CT; Liver 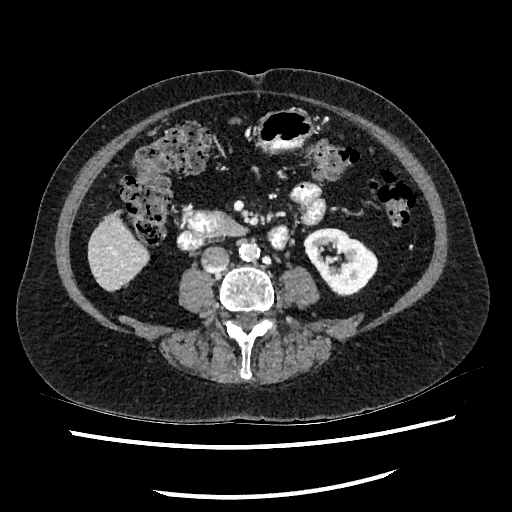

Segmented structures:
* kidney: [x1=305, y1=224, x2=376, y2=293]
* liver: [x1=89, y1=216, x2=147, y2=290]